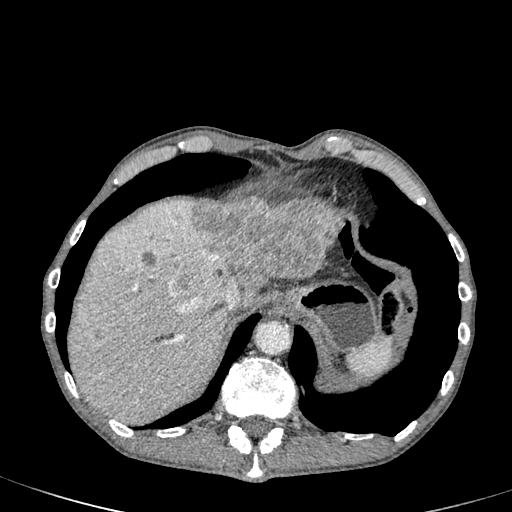

CT scan slice.

Liver = bbox(268, 275, 302, 280); bbox(70, 200, 239, 423).
Focal liver lesion = bbox(191, 199, 341, 305); bbox(143, 253, 154, 265); bbox(180, 276, 188, 288).